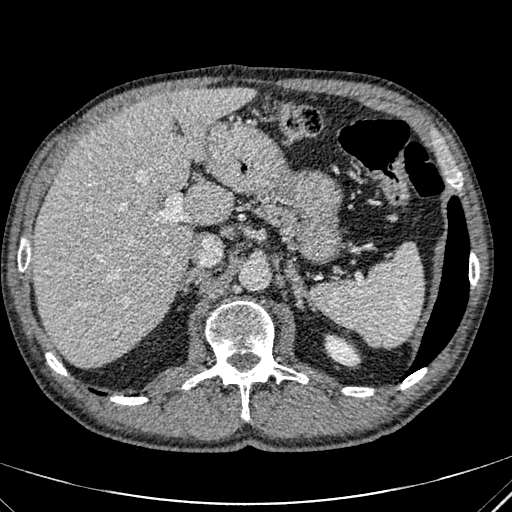
512x512 | CT slice | Liver
<segmentation>
  <kidney>327, 336, 358, 364</kidney>
  <liver>34, 87, 255, 366</liver>
  <hepatic_lesion>159, 93, 175, 106</hepatic_lesion>
</segmentation>